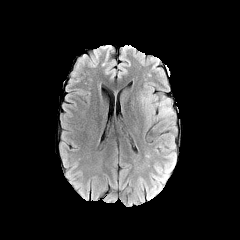
FLAIR MR.
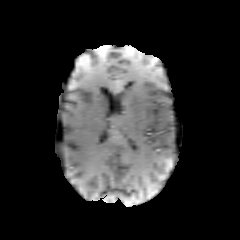
T1-weighted MR image.
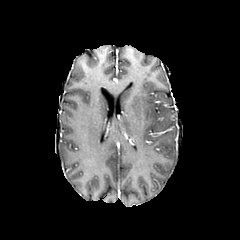
Post-contrast T1-weighted MR.
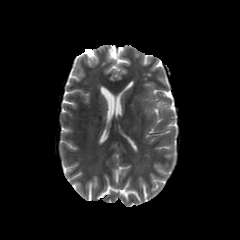
T2-weighted MR image.
Image size 240x240 | Head
The edema is bounded by left=142, top=87, right=175, bottom=126.